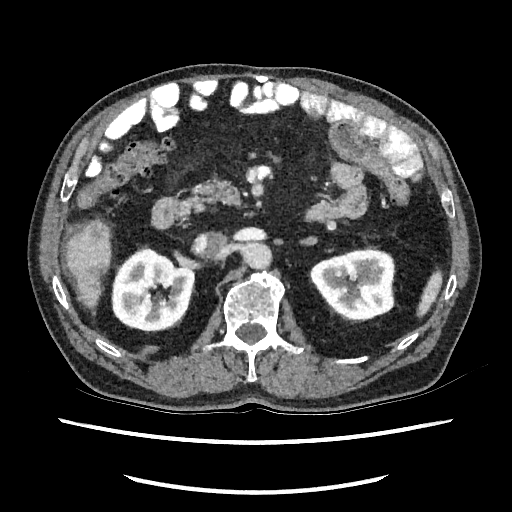

Computed tomography
liver: 67 221 110 304 | kidney: 112 248 194 330, 310 248 394 320 | hepatic lesion: 91 264 104 278, 92 223 103 238